CT image; Slice 48 of 122; Abdomen

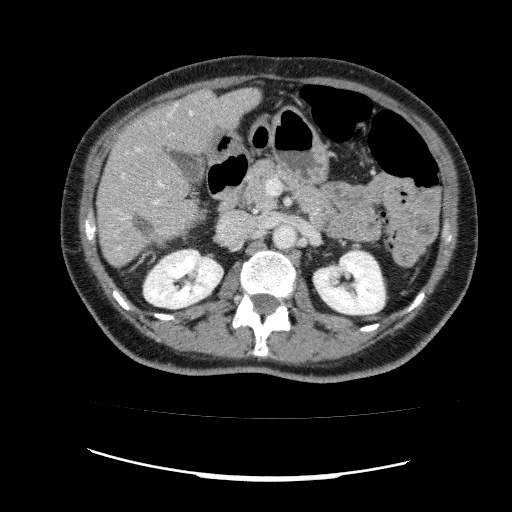

liver: (left=96, top=88, right=262, bottom=265) | liver lesion: (left=130, top=213, right=153, bottom=237) | kidney: (left=314, top=251, right=384, bottom=314), (left=144, top=250, right=222, bottom=308)